Computed tomography. Abdomen. Slice 60 of 101. 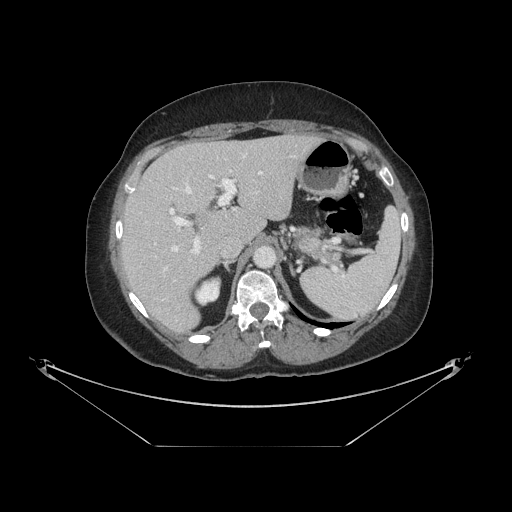 {"pancreas": ["x1=296, y1=226, x2=340, y2=264"]}